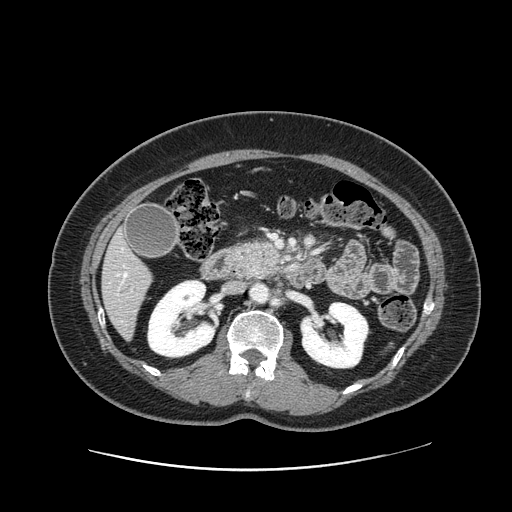 Image size 512x512 | Computed tomography

Pancreas = x1=233, y1=242, x2=281, y2=278.